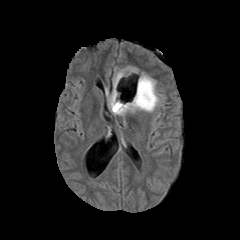
FLAIR MR image.
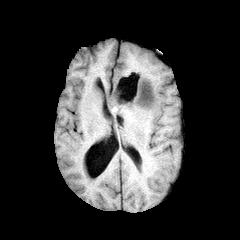
T1-weighted magnetic resonance.
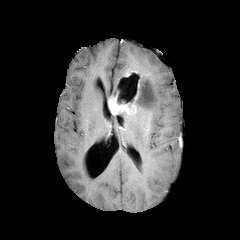
Same slice, post-contrast T1-weighted MR.
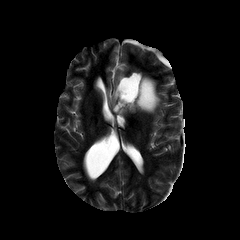
Same slice, T2-weighted magnetic resonance.
Brain. 240x240 px.
Enhancing tumor at [x1=108, y1=95, x2=136, y2=114].
Edema at [x1=105, y1=66, x2=162, y2=113].
Non-enhancing tumor core at [x1=120, y1=95, x2=139, y2=105], [x1=144, y1=90, x2=152, y2=101].